512x512. Computed tomography. Abdomen. 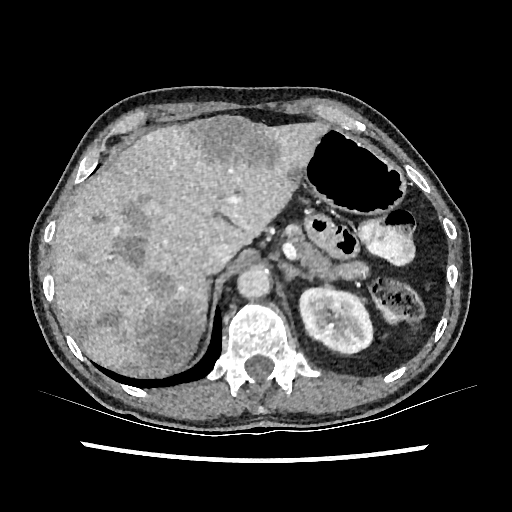

Liver: bounding box 185:334:200:361, 52:122:327:375.
Liver lesion: bounding box 120:194:149:231, 112:236:146:269, 286:165:303:186, 125:270:202:376, 92:212:107:223, 71:318:91:344, 76:252:87:261, 94:305:125:336, 184:118:283:171.
Kidney: bounding box 300:288:372:352.